Field of view 240 mm wide, 1.00 mm slice spacing, Slice 85 of 155, Brain
FLAIR MRI.
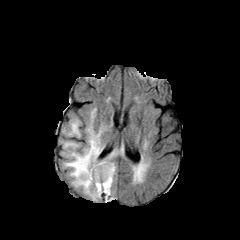
T1-weighted magnetic resonance.
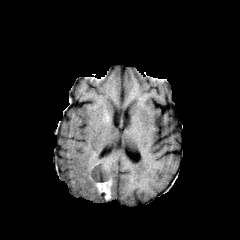
Post-contrast T1-weighted MR image.
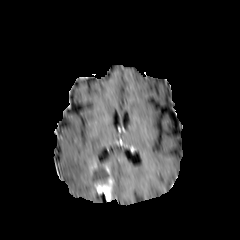
T2-weighted MR image.
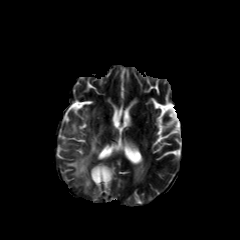
Enhancing tumor: bounding box 95, 165, 113, 199.
Edema: bounding box 96, 148, 123, 179; 62, 125, 105, 200; 63, 120, 80, 136; 137, 167, 143, 177.
Non-enhancing tumor core: bounding box 91, 164, 108, 183.